CT scan slice, Liver

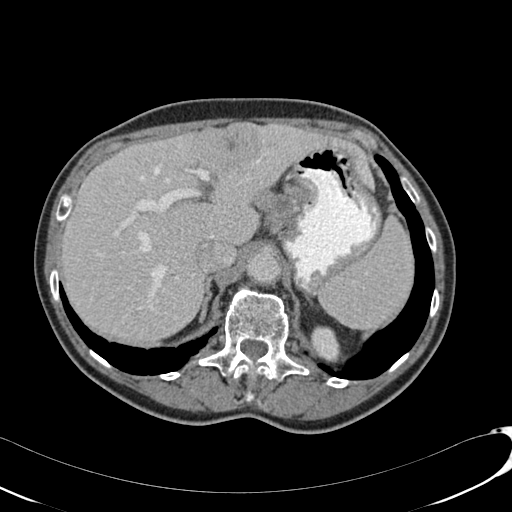

Liver lesion at left=100, top=180, right=108, bottom=190; left=202, top=124, right=261, bottom=170.
Liver at left=63, top=123, right=375, bottom=341.